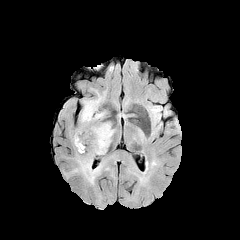
FLAIR MR image.
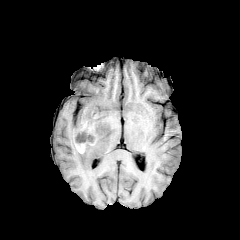
T1-weighted MR image.
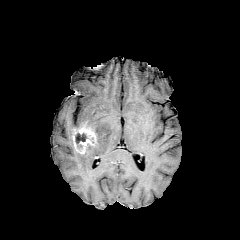
Post-contrast T1-weighted magnetic resonance.
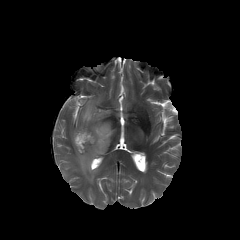
Same slice, T2-weighted MR image.
Brain
Edema: bounding box bbox=[77, 122, 115, 184]; bbox=[79, 92, 107, 123].
Enhancing tumor: bounding box bbox=[72, 128, 96, 153].
Non-enhancing tumor core: bounding box bbox=[76, 133, 86, 143].